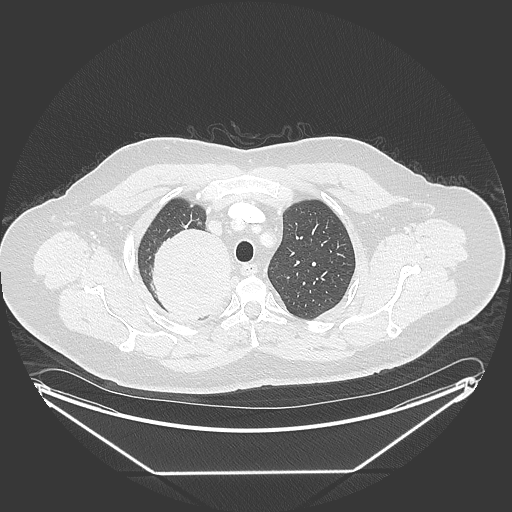 CT scan slice; Chest; Image size 512x512
The lung tumor appears at 149:228:231:319.